CT | Slice index 29 | 512x512 px

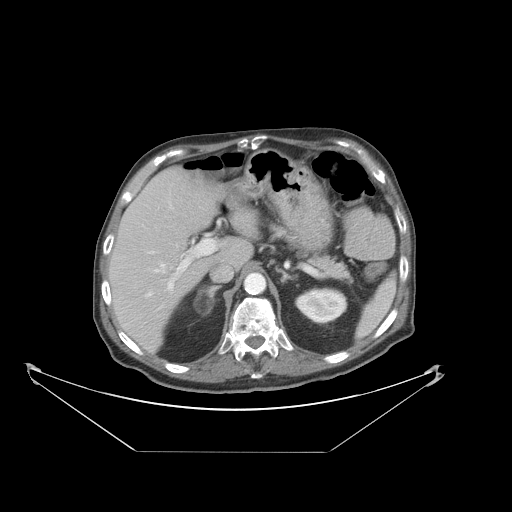 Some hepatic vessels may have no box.
hepatic vessel: 155,264,165,272; 170,193,170,196; 160,305,164,308; 168,235,217,290; 218,221,220,224; 148,293,151,296; 193,241,194,244; 168,199,172,209; 149,251,154,254